Computed tomography. Liver.
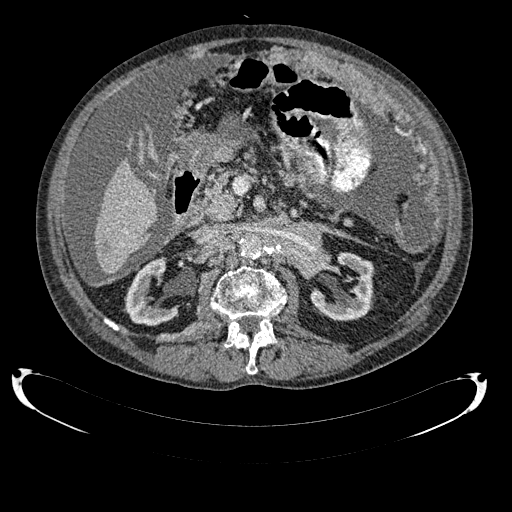

Liver lesion: <box>101,242,110,252</box>.
Kidney: <box>307,253,373,320</box>, <box>126,259,177,325</box>.
Liver: <box>95,157,156,274</box>.